Slice 145 of 722, CT slice, 512x512

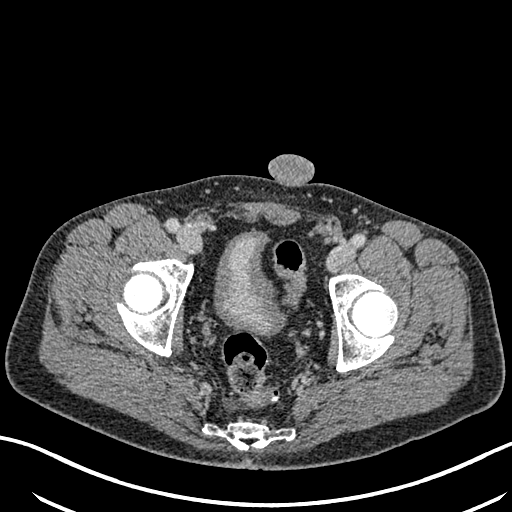

urinary_bladder:
  - x1=221, y1=235, x2=273, y2=332